Slice 78/155.
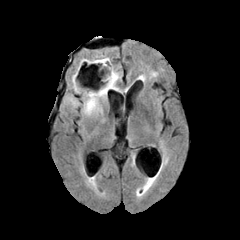
FLAIR MR.
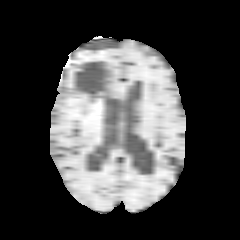
T1-weighted magnetic resonance.
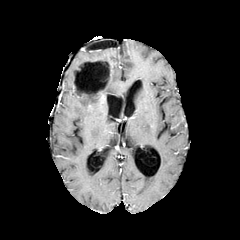
Post-contrast T1-weighted MRI.
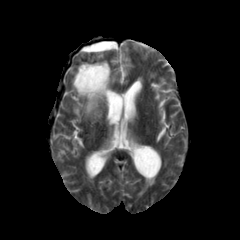
T2-weighted magnetic resonance.
3 edema regions appear at (97,54,111,69), (66,88,108,117), (104,66,121,92). The non-enhancing tumor core lies within (74,64,112,97).